CT scan slice, Slice 370/391

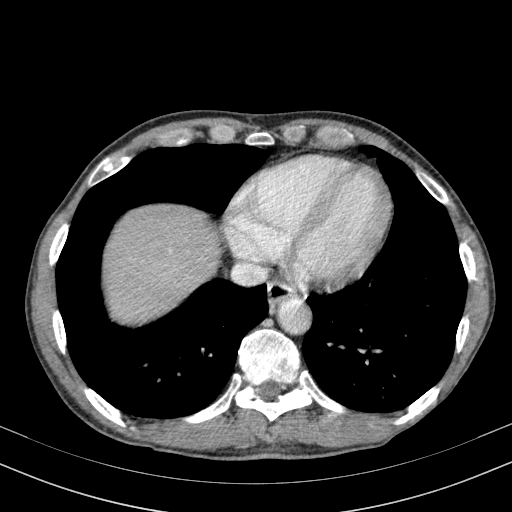

• liver: <bbox>103, 204, 221, 324</bbox>